FLAIR magnetic resonance.
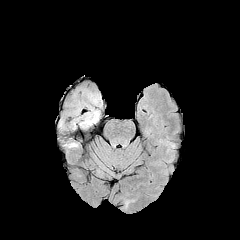
T1-weighted MRI.
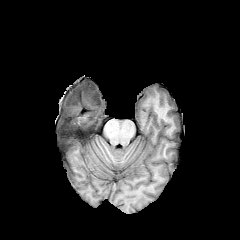
Post-contrast T1-weighted MR.
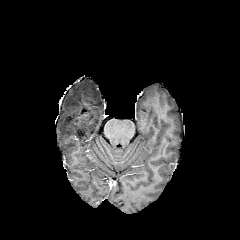
T2-weighted MR image.
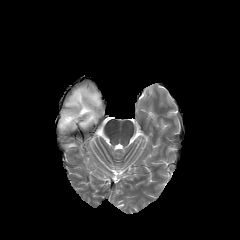
Head
• edema: 65:142:79:147, 59:86:102:130
• non-enhancing tumor core: 74:89:100:107